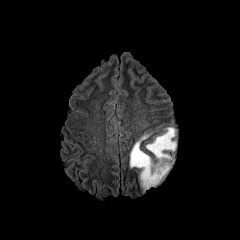
FLAIR MR.
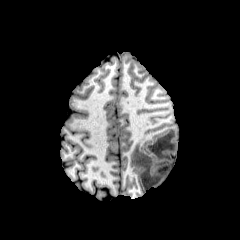
Same slice, T1-weighted magnetic resonance.
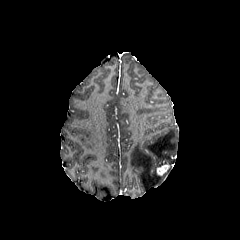
Post-contrast T1-weighted magnetic resonance.
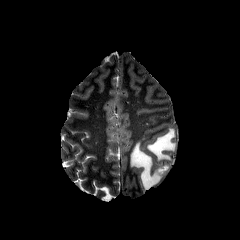
T2-weighted magnetic resonance of the same slice.
enhancing tumor: region(156, 162, 169, 174) | non-enhancing tumor core: region(157, 163, 172, 182) | edema: region(130, 136, 158, 189); region(146, 127, 175, 161)